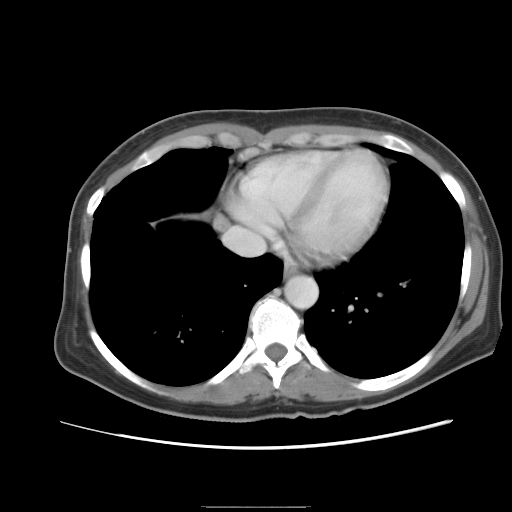
Abdomen | CT image
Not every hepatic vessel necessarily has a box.
Segmented structures:
• hepatic vessel: left=230, top=232, right=260, bottom=253